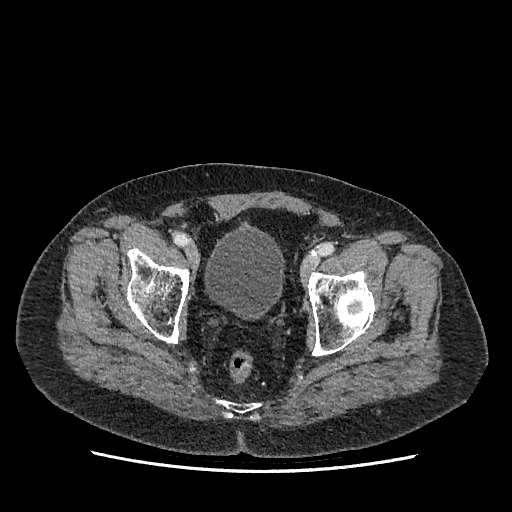

CT scan slice; Pelvis
The urinary bladder is bounded by <box>205,230,284,315</box>.